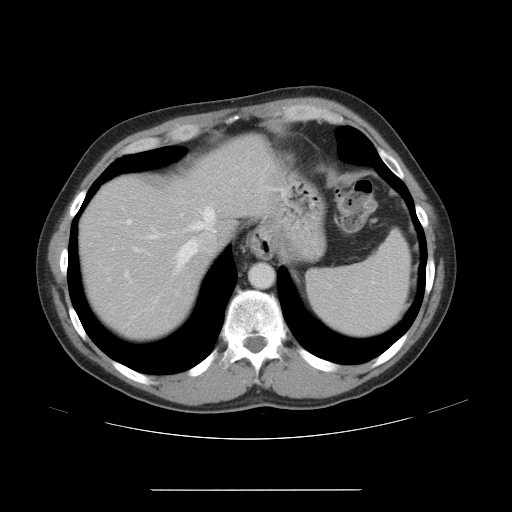
CT slice. Abdomen.
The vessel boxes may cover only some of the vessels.
9 hepatic vessel regions appear at [177,258,188,270], [178,253,179,255], [191,207,215,231], [148,228,155,238], [181,240,197,257], [133,247,142,252], [155,300,156,302], [108,278,110,280], [127,220,131,223].